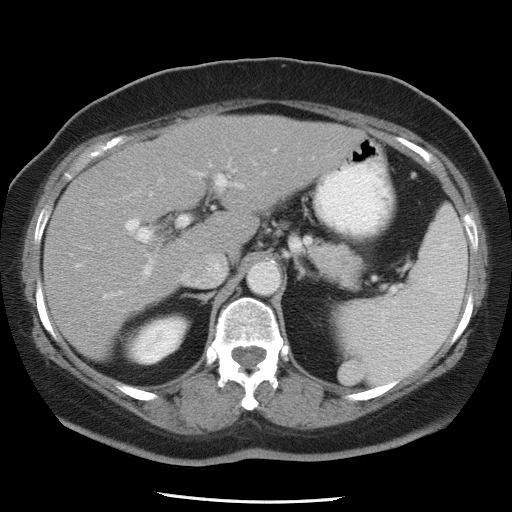 Image size 512x512. Abdomen. CT. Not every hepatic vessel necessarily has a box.
Hepatic vessel = x1=126 y1=219 x2=151 y2=241, x1=216 y1=174 x2=228 y2=185, x1=176 y1=214 x2=189 y2=226, x1=212 y1=205 x2=213 y2=207, x1=200 y1=173 x2=201 y2=174.